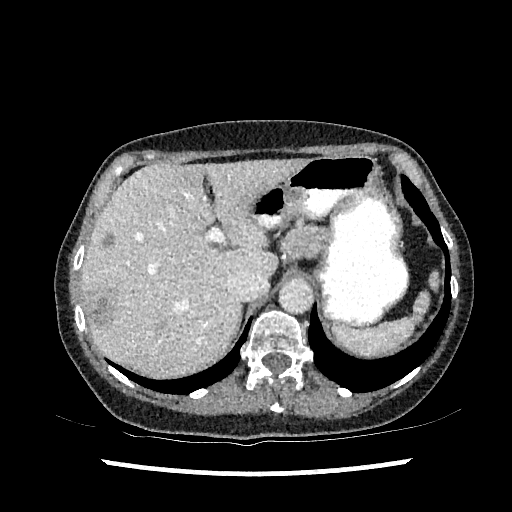
CT. Liver = x1=81, y1=159, x2=302, y2=376.
Focal liver lesion = x1=156, y1=322, x2=166, y2=332; x1=84, y1=287, x2=116, y2=327; x1=103, y1=235, x2=114, y2=246; x1=176, y1=171, x2=198, y2=190.